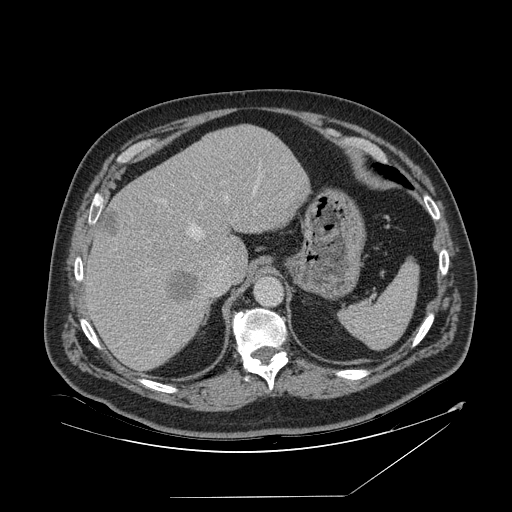
CT image. The spleen lies within 338 261 419 349.